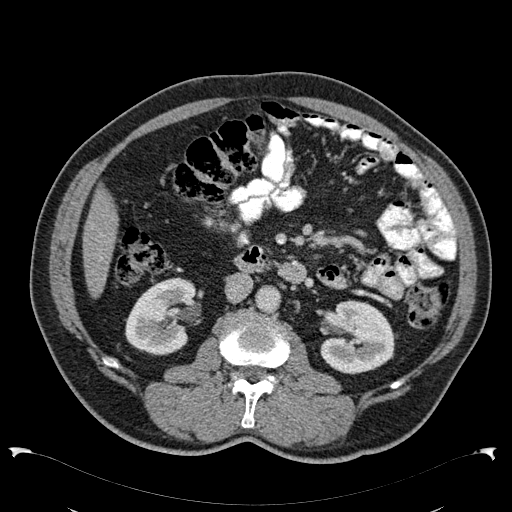 CT image.
Annotated regions:
- liver: [84,186,118,297]
- kidney: [321,301,393,373], [125,278,197,354]